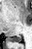

MR

Posterior hippocampus: {"x1": 9, "y1": 35, "x2": 21, "y2": 42}.